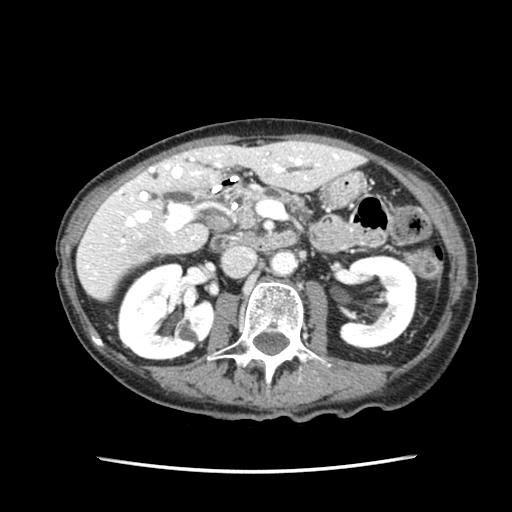
CT image

Findings:
• pancreas: {"x1": 239, "y1": 188, "x2": 309, "y2": 228}